Slice index 55 | Brain
FLAIR MR image.
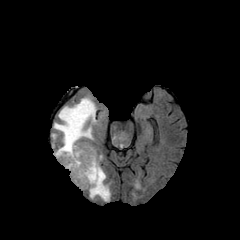
T1-weighted MR.
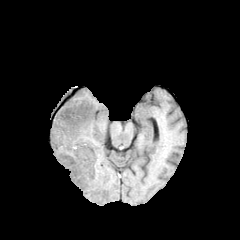
Post-contrast T1-weighted MR image.
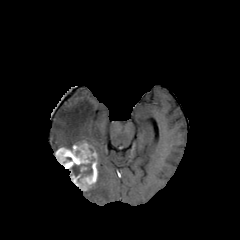
T2-weighted MR image.
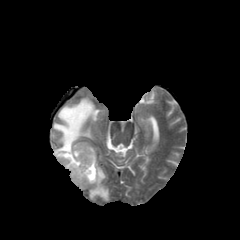
The enhancing tumor is at <box>55,142,98,190</box>. 2 non-enhancing tumor core regions appear at <box>83,164,92,174</box>, <box>72,165,80,176</box>. 2 edema regions are located at <box>51,96,97,148</box>, <box>88,162,110,201</box>.